FLAIR MR image.
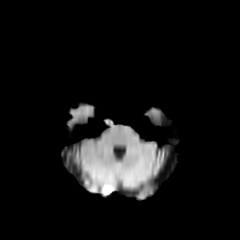
T1-weighted MRI.
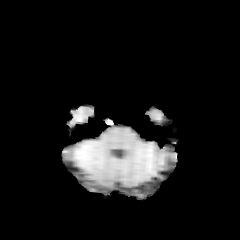
Post-contrast T1-weighted MRI.
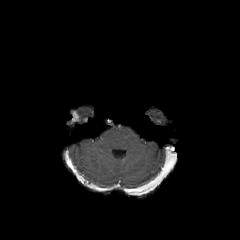
T2-weighted MR.
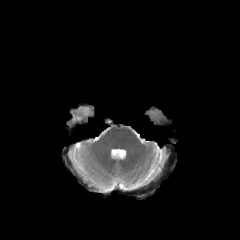
Brain
enhancing_tumor:
  - box(66, 111, 80, 124)